Brain, Slice index 42, Image size 240x240
FLAIR magnetic resonance.
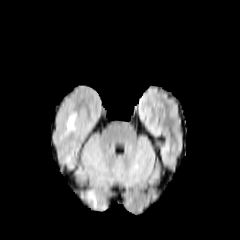
T1-weighted MR.
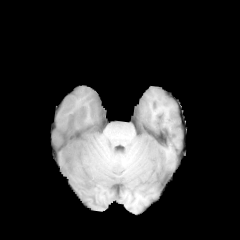
Post-contrast T1-weighted MRI.
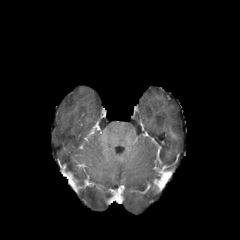
T2-weighted magnetic resonance.
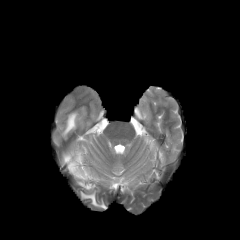
Edema — l=64, t=113, r=76, b=134; l=81, t=190, r=104, b=208.